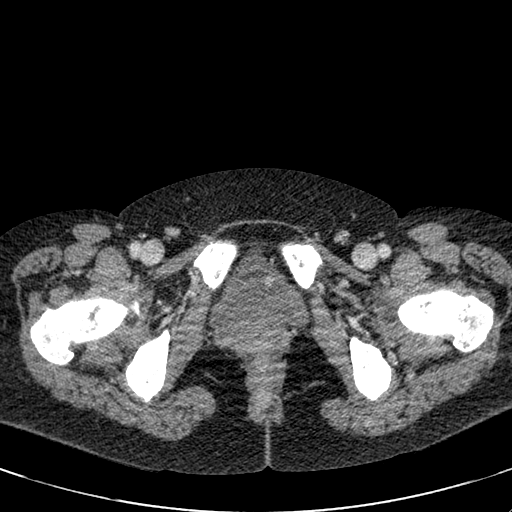

Pelvis, 512x512 px, CT image
Annotated regions:
- urinary bladder: box(210, 256, 307, 335)